CT image; Image size 512x512; Field of view 408x408 mm
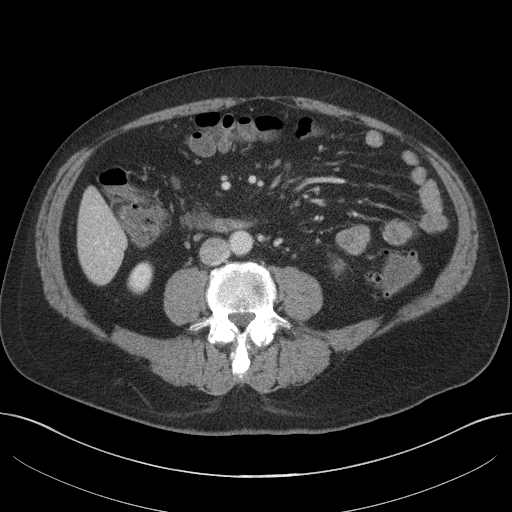
Annotated regions:
• liver: x1=78, y1=188, x2=125, y2=282
• kidney: x1=131, y1=264, x2=150, y2=289